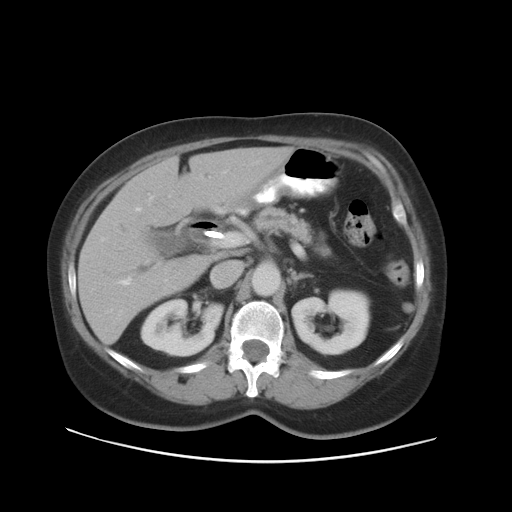 CT image.

Pancreas at x1=252 y1=207 x2=330 y2=257.